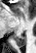 36x53. Medial temporal lobe. MRI slice.
The posterior hippocampus is bounded by 14 35 26 47.